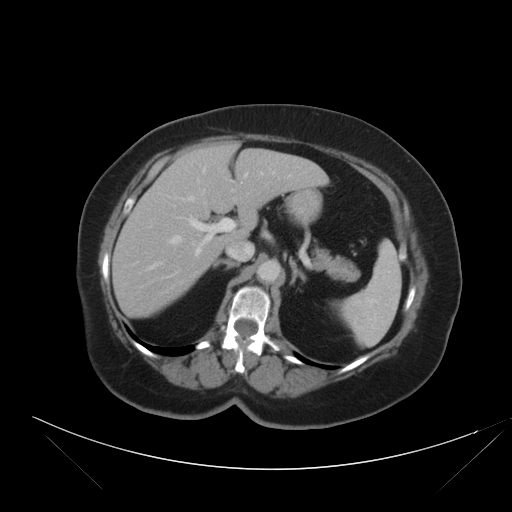 Abdomen, CT

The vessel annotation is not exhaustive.
14 hepatic vessel regions are bounded by (x1=178, y1=196, x2=193, y2=200), (x1=179, y1=217, x2=182, y2=218), (x1=288, y1=175, x2=290, y2=176), (x1=201, y1=190, x2=204, y2=194), (x1=203, y1=168, x2=205, y2=172), (x1=197, y1=179, x2=199, y2=181), (x1=146, y1=262, x2=161, y2=270), (x1=188, y1=216, x2=235, y2=255), (x1=272, y1=171, x2=275, y2=173), (x1=244, y1=173, x2=247, y2=176), (x1=261, y1=172, x2=262, y2=174), (x1=172, y1=274, x2=174, y2=275), (x1=174, y1=205, x2=175, y2=206), (x1=170, y1=236, x2=181, y2=243).